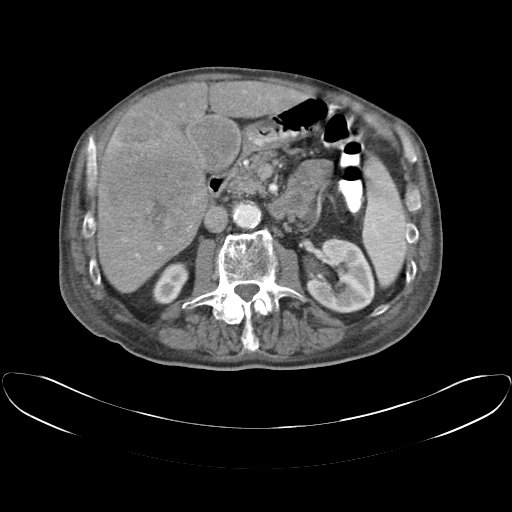 CT scan slice. Image size 512x512. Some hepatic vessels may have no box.
5 hepatic vessel regions are located at bbox=[136, 254, 138, 256]; bbox=[258, 97, 260, 99]; bbox=[180, 103, 183, 106]; bbox=[243, 91, 246, 93]; bbox=[157, 245, 162, 250]. The liver tumor is at bbox=[104, 116, 208, 244].